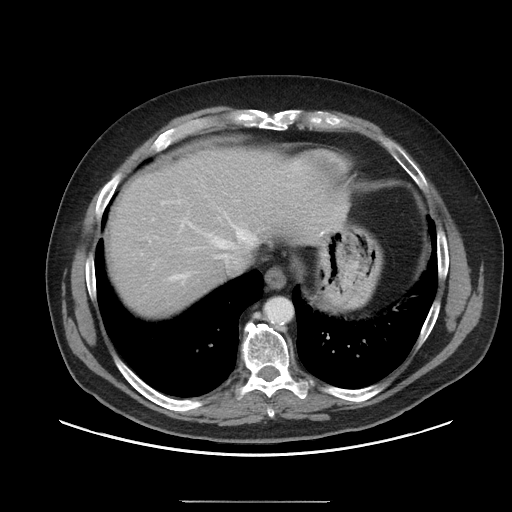

CT; Liver

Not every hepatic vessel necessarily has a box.
• hepatic vessel: {"x1": 181, "y1": 220, "x2": 194, "y2": 227}, {"x1": 178, "y1": 201, "x2": 179, "y2": 203}, {"x1": 206, "y1": 222, "x2": 257, "y2": 265}, {"x1": 171, "y1": 273, "x2": 189, "y2": 280}, {"x1": 161, "y1": 202, "x2": 164, "y2": 204}